Image size 240x240. Slice index 83. Brain.
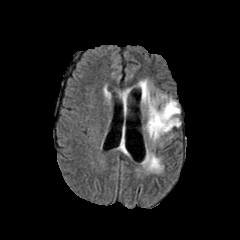
FLAIR MRI.
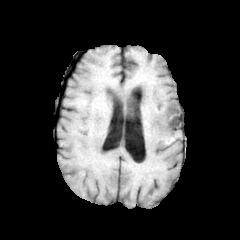
T1-weighted MR.
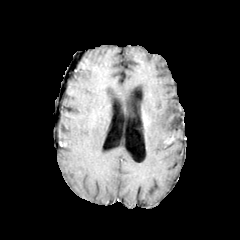
Post-contrast T1-weighted MRI of the same slice.
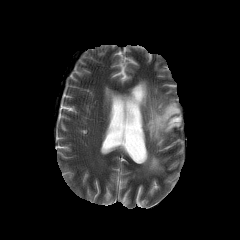
Same slice, T2-weighted MR.
non-enhancing_tumor_core:
  - <box>168,104,177,113</box>
edema:
  - <box>137,80,181,143</box>
  - <box>143,152,161,172</box>
  - <box>121,93,127,113</box>